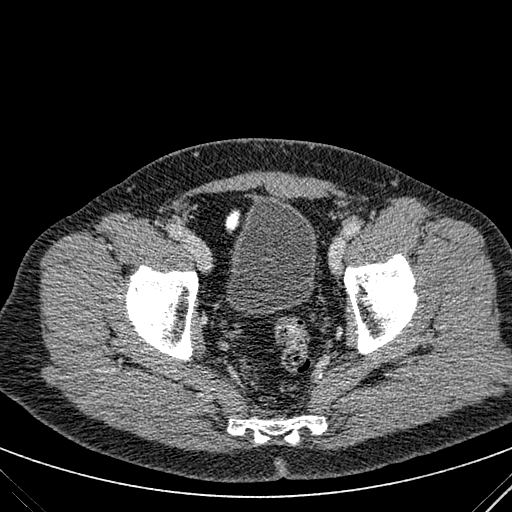 512x512 | Lower abdomen | CT
<segmentation>
  <urinary_bladder>{"x1": 224, "y1": 197, "x2": 320, "y2": 315}</urinary_bladder>
</segmentation>